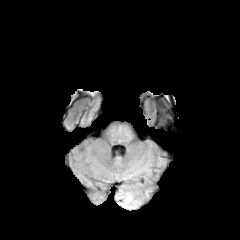
FLAIR MRI.
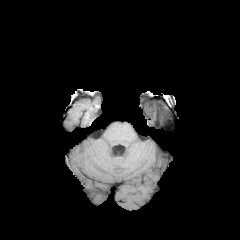
T1-weighted MR of the same slice.
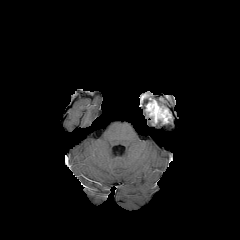
Post-contrast T1-weighted MRI.
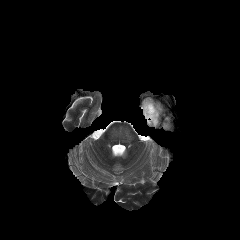
T2-weighted MR.
Head
enhancing_tumor:
  - left=145, top=103, right=156, bottom=116